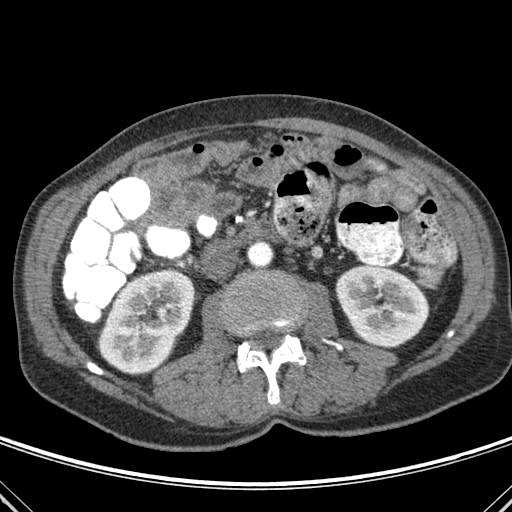 CT image | 512x512 px | Abdomen

bone:
  - l=87, t=362, r=102, b=374
  - l=225, t=272, r=301, b=335
  - l=324, t=340, r=342, b=349
  - l=237, t=334, r=305, b=404
kidney:
  - l=100, t=274, r=193, b=373
  - l=337, t=266, r=427, b=346